Slice 80 of 155, Brain
FLAIR MR.
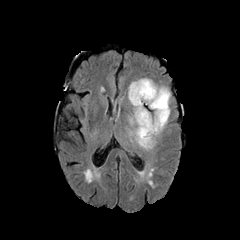
T1-weighted MRI.
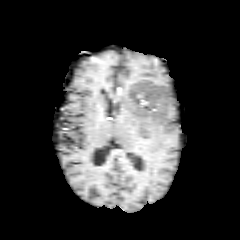
Post-contrast T1-weighted magnetic resonance.
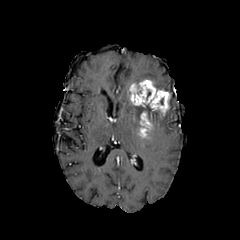
T2-weighted MR.
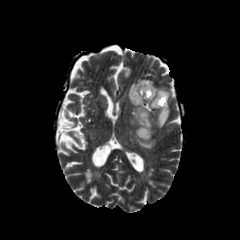
- edema: x1=128, y1=78, x2=170, y2=149; x1=152, y1=81, x2=170, y2=94
- enhancing tumor: x1=141, y1=112, x2=150, y2=124; x1=130, y1=80, x2=169, y2=114